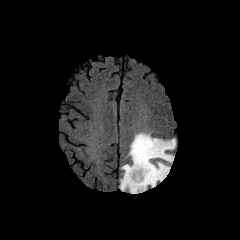
FLAIR MR image.
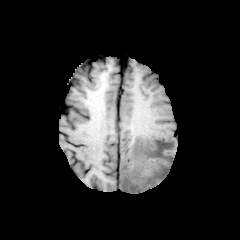
T1-weighted MR.
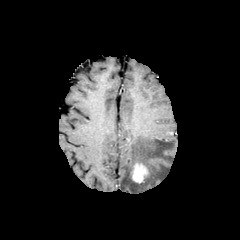
Same slice, post-contrast T1-weighted MR.
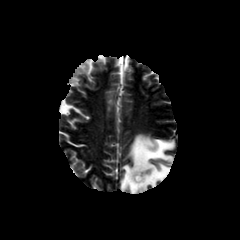
T2-weighted MR image.
Enhancing tumor — rect(130, 163, 149, 183).
Edema — rect(120, 132, 175, 193).